Computed tomography
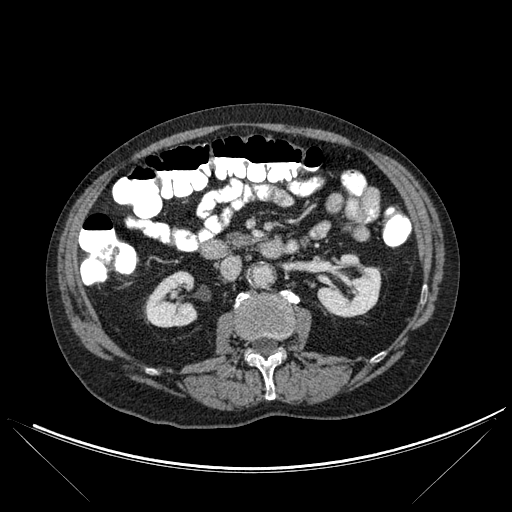

Annotated regions:
* kidney: region(340, 254, 359, 266); region(318, 267, 380, 316); region(146, 271, 196, 326)
* bone: region(235, 290, 298, 338); region(245, 351, 284, 399)